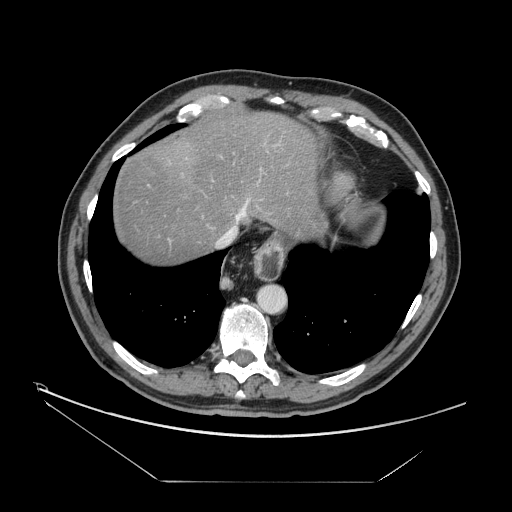
CT scan slice, Liver
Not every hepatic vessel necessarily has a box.
Hepatic vessel: bounding box region(236, 205, 245, 219).